Slice index 97; Image width 240 mm; Head
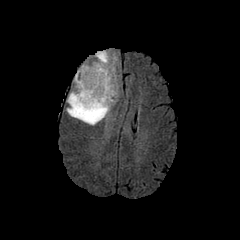
FLAIR magnetic resonance.
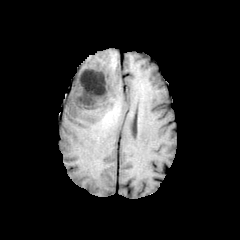
T1-weighted magnetic resonance.
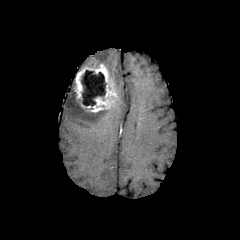
Post-contrast T1-weighted MR image.
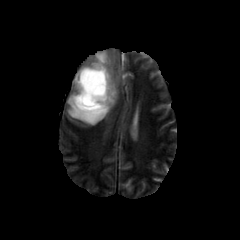
T2-weighted MR.
{
  "enhancing_tumor": [
    "[x1=73, y1=58, x2=117, y2=112]"
  ],
  "edema": [
    "[x1=66, y1=89, x2=111, y2=125]",
    "[x1=91, y1=50, x2=118, y2=95]"
  ],
  "non-enhancing_tumor_core": [
    "[x1=82, y1=70, x2=105, y2=106]"
  ]
}